Image width 480 mm | CT | 512x512 px | Slice 32/46
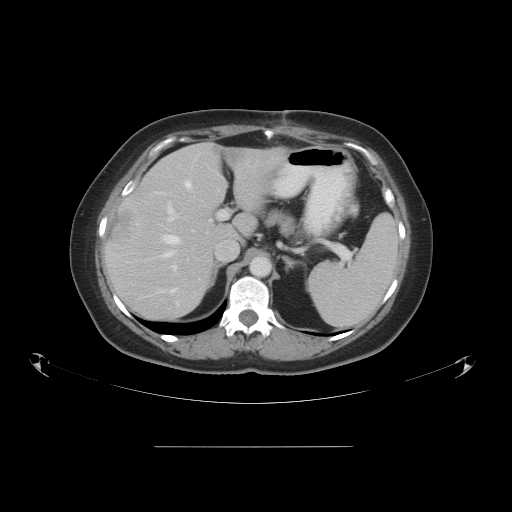
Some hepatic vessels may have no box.
liver_tumor:
  - 111, 206, 139, 249
hepatic_vessel:
  - 163, 234, 179, 244
  - 218, 212, 227, 218
  - 209, 219, 211, 221
  - 171, 288, 176, 292
  - 171, 265, 177, 274
  - 185, 181, 191, 188
  - 168, 202, 175, 220
  - 161, 251, 175, 257
  - 193, 155, 198, 161
  - 108, 251, 109, 253
  - 155, 191, 165, 194